FLAIR MR.
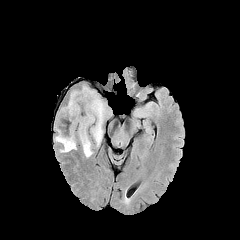
T1-weighted MRI.
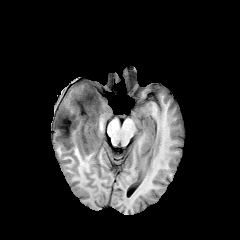
Post-contrast T1-weighted MR image.
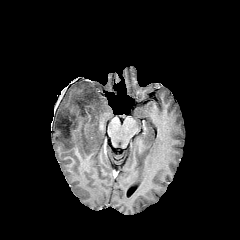
T2-weighted MR image.
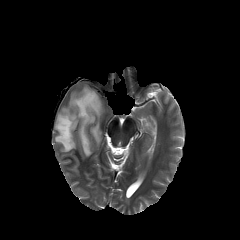
Head
Edema: x1=54 y1=86 x2=106 y2=157.
Non-enhancing tumor core: x1=57 y1=89 x2=99 y2=139.